FLAIR MRI.
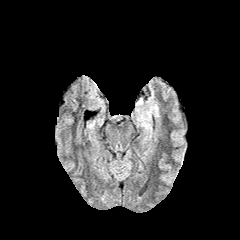
T1-weighted MR image.
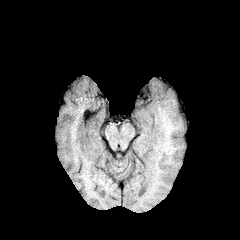
Post-contrast T1-weighted magnetic resonance.
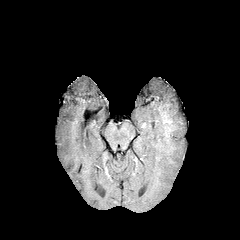
T2-weighted MRI.
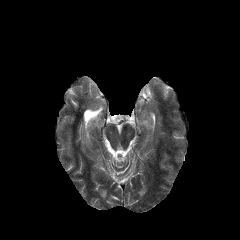
Brain, 240x240
Edema = 137:93:157:120.